Slice index 655, Image size 512x512, Computed tomography
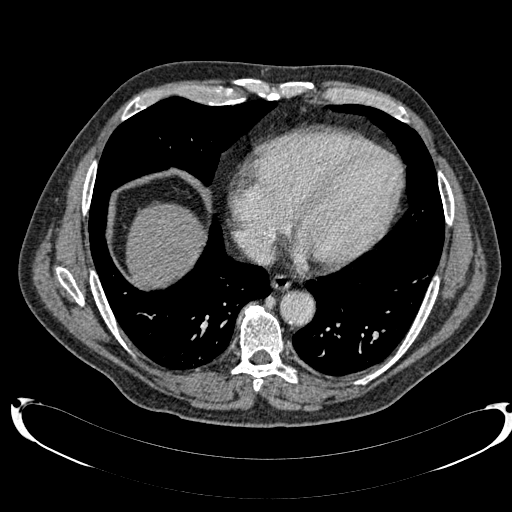
Segmented structures:
* liver: bbox(126, 204, 202, 285)